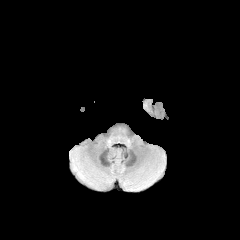
FLAIR MR image.
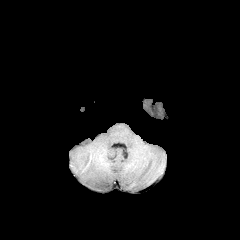
T1-weighted MR image.
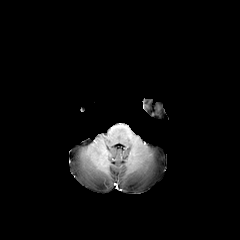
Post-contrast T1-weighted MRI of the same slice.
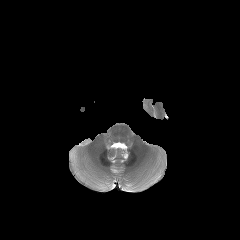
T2-weighted MR image of the same slice.
240x240 | Head
Edema at bbox(72, 150, 79, 164); bbox(82, 170, 106, 188); bbox(130, 170, 159, 188).